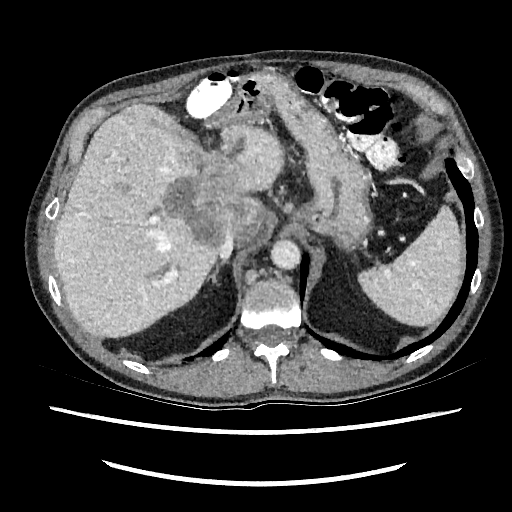 CT
The liver lesion is bounded by x1=163 y1=147 x2=265 y2=247. The liver appears at x1=53 y1=106 x2=284 y2=337.